FLAIR MR.
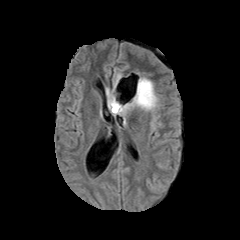
T1-weighted MR image.
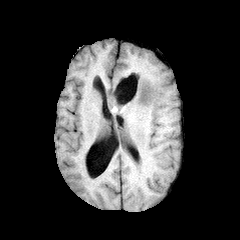
Post-contrast T1-weighted MR.
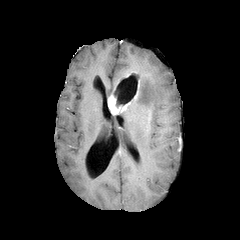
T2-weighted magnetic resonance.
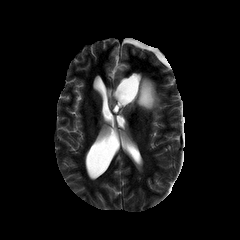
240x240. Brain.
Edema: bounding box (x1=106, y1=73, x2=159, y2=111).
Enhancing tumor: bounding box (x1=108, y1=94, x2=130, y2=114).